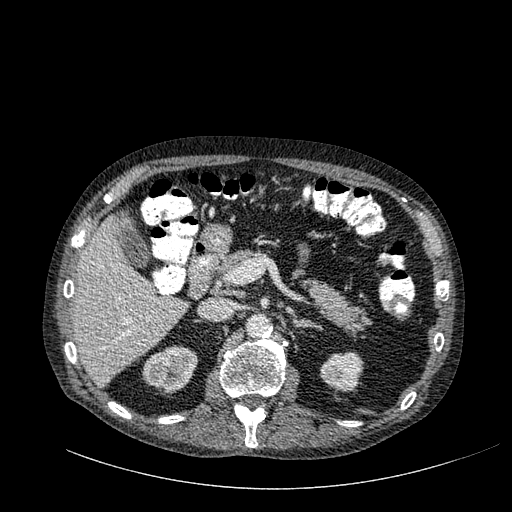 CT scan slice, 512x512 px, Abdomen
Liver — bbox=[74, 216, 188, 387].
Kidney — bbox=[142, 345, 197, 393]; bbox=[320, 352, 363, 391].